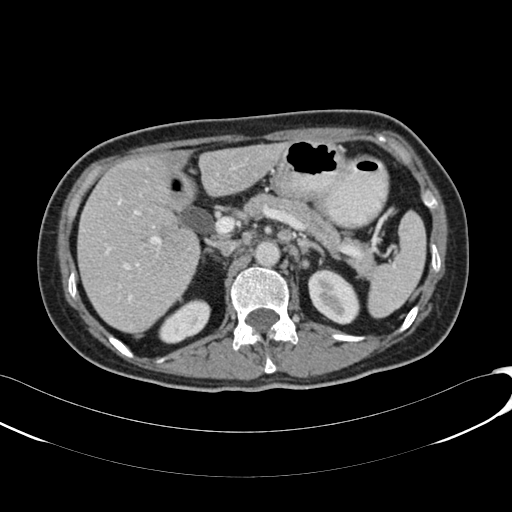 Computed tomography | Liver | 512x512 px

{"kidney": [{"x1": 309, "y1": 271, "x2": 357, "y2": 322}, {"x1": 161, "y1": 302, "x2": 208, "y2": 341}], "hepatic_lesion": [{"x1": 160, "y1": 153, "x2": 183, "y2": 166}, {"x1": 159, "y1": 224, "x2": 170, "y2": 238}], "liver": [{"x1": 77, "y1": 151, "x2": 198, "y2": 330}, {"x1": 200, "y1": 144, "x2": 285, "y2": 195}]}